Head
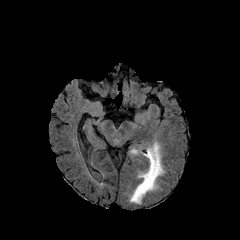
FLAIR MRI.
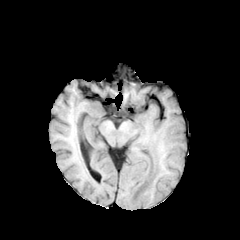
Same slice, T1-weighted MR image.
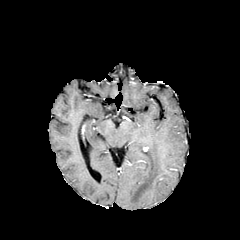
Post-contrast T1-weighted magnetic resonance.
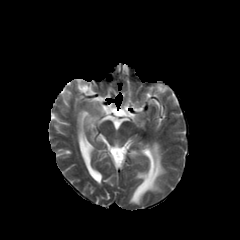
T2-weighted magnetic resonance.
Findings:
• edema: bbox(130, 142, 164, 204)